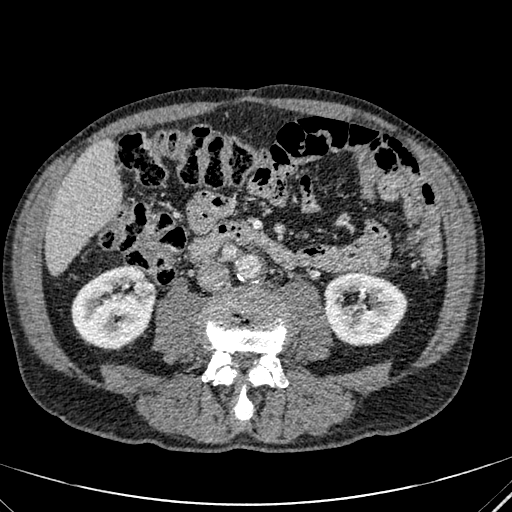 512x512. Abdomen. CT image.
2 kidney regions appear at <bbox>325, 273, 405, 344</bbox>, <bbox>73, 267, 154, 347</bbox>. The liver is located at <bbox>46, 141, 120, 272</bbox>.